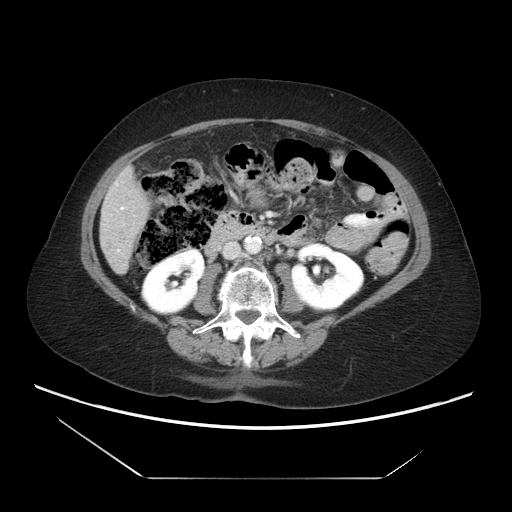
512x512 px. Abdomen. CT slice.
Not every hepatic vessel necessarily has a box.
hepatic_vessel:
  - rect(117, 249, 119, 251)
  - rect(121, 207, 123, 209)